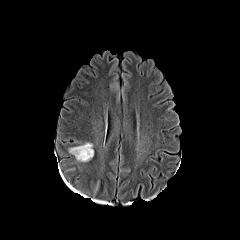
FLAIR magnetic resonance.
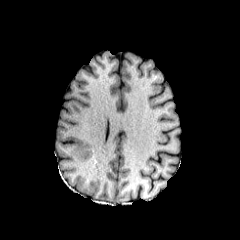
T1-weighted magnetic resonance.
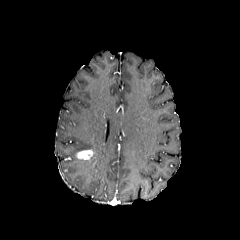
Post-contrast T1-weighted MR.
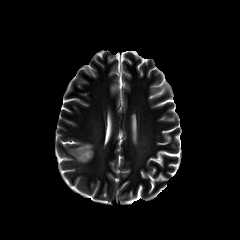
T2-weighted magnetic resonance.
240x240 px. Brain.
Edema = 69, 143, 93, 163.
Enhancing tumor = 76, 150, 92, 159.